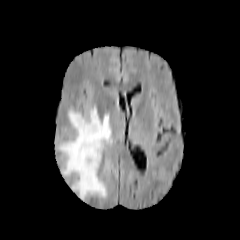
FLAIR MR.
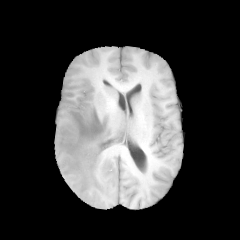
T1-weighted MR.
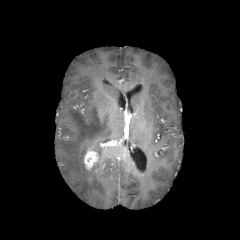
Same slice, post-contrast T1-weighted magnetic resonance.
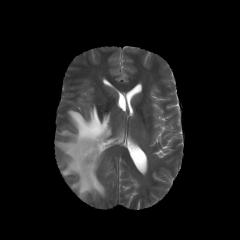
T2-weighted magnetic resonance.
Brain
Findings:
- enhancing tumor: region(84, 149, 98, 168)
- edema: region(57, 107, 111, 199)